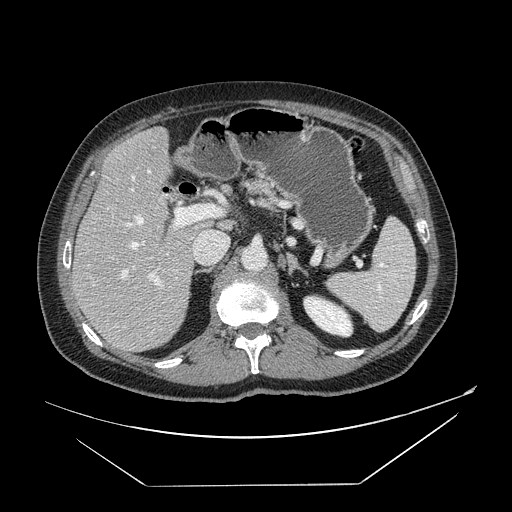 CT scan slice. pancreas:
  - 241, 181, 276, 197